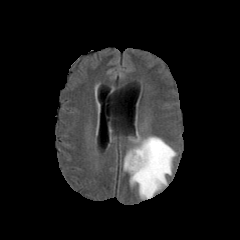
FLAIR MRI.
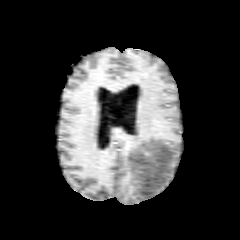
T1-weighted magnetic resonance.
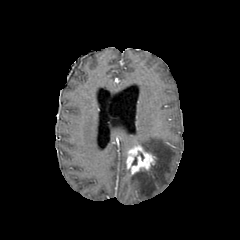
Post-contrast T1-weighted MRI.
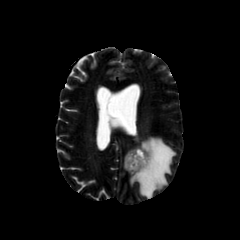
T2-weighted MR image.
Head; 240x240 px
enhancing tumor: bbox=[126, 146, 155, 174] | edema: bbox=[129, 136, 176, 199]; bbox=[123, 153, 130, 173]